FLAIR MR.
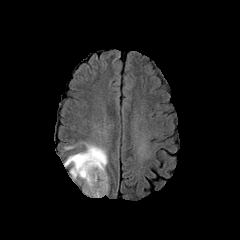
T1-weighted MR image.
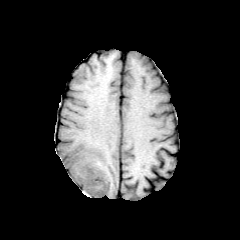
Post-contrast T1-weighted MR.
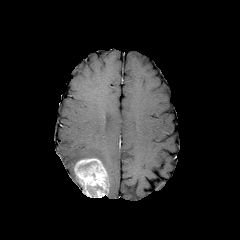
T2-weighted MR image.
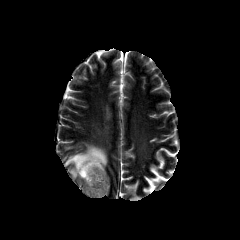
Head.
The edema lies within [64, 142, 108, 179]. The enhancing tumor appears at [73, 158, 108, 197].